FLAIR MR image.
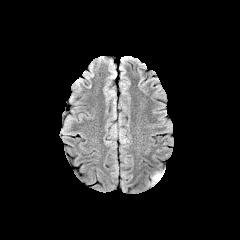
T1-weighted magnetic resonance.
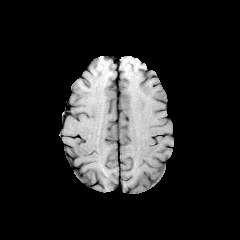
Post-contrast T1-weighted magnetic resonance.
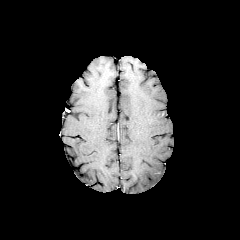
T2-weighted MRI.
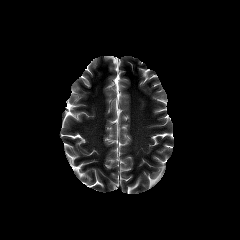
Image size 240x240
<segmentation>
  <edema>left=148, top=168, right=165, bottom=185</edema>
</segmentation>